FLAIR MR image.
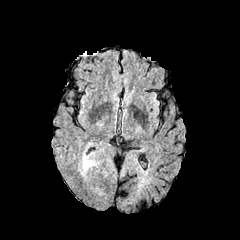
T1-weighted MR image.
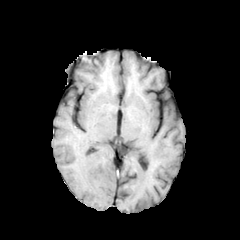
Post-contrast T1-weighted MRI.
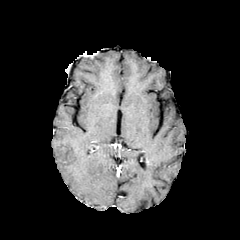
T2-weighted MR image.
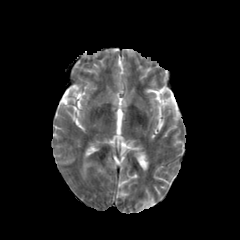
Findings:
• edema: l=83, t=160, r=92, b=172